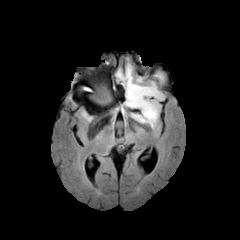
FLAIR MR image.
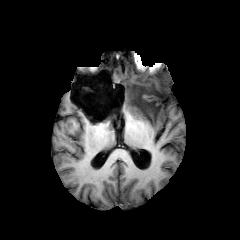
T1-weighted magnetic resonance.
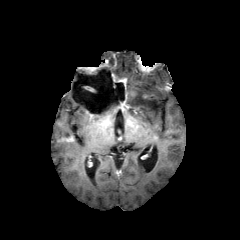
Same slice, post-contrast T1-weighted MRI.
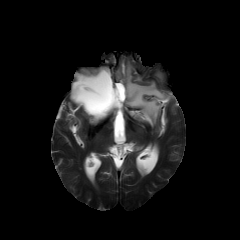
T2-weighted MR image.
240x240 px | Head
Edema — left=116, top=63, right=165, bottom=129; left=129, top=99, right=138, bottom=111.
Non-enhancing tumor core — left=93, top=88, right=113, bottom=104; left=125, top=80, right=147, bottom=118.
Enhancing tumor — left=121, top=98, right=129, bottom=110; left=118, top=78, right=127, bottom=89.